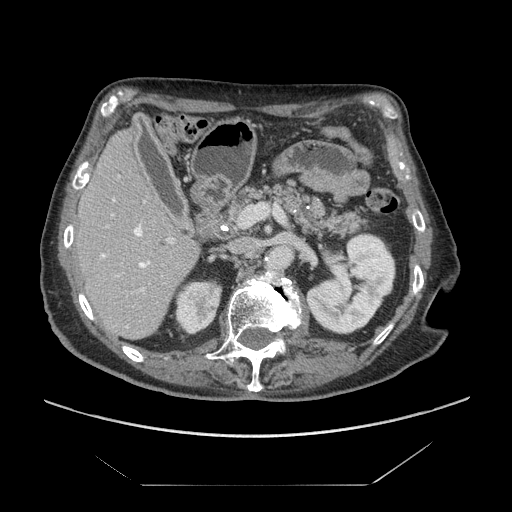
CT image. Abdomen. 512x512 px. Pancreas: bounding box bbox(210, 176, 374, 242).